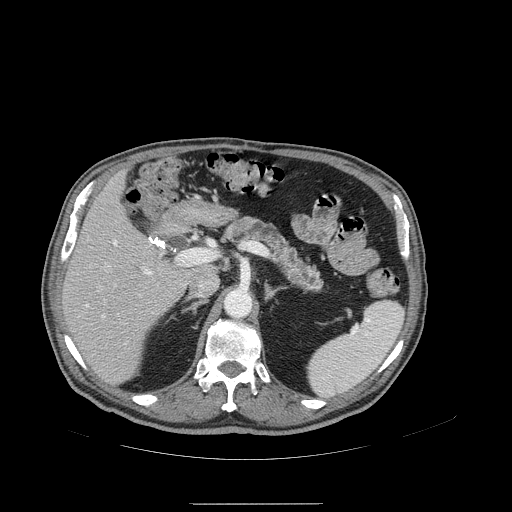
512x512, CT slice
Pancreas = [220, 214, 329, 297].
Pancreatic tumor = [231, 219, 250, 237].